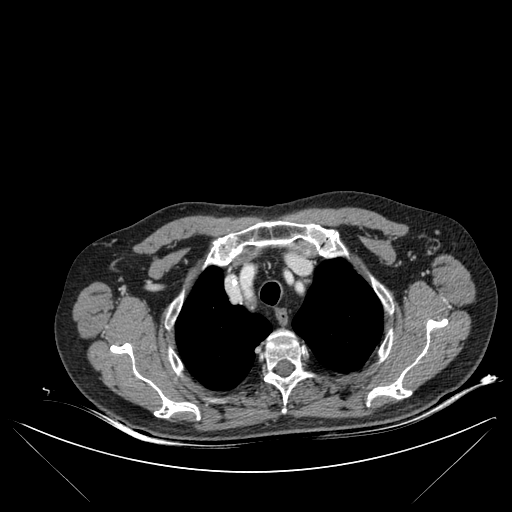
Thorax | CT scan slice
bone: 379:330:392:360, 110:343:200:419, 206:221:343:265, 167:294:182:327, 371:277:393:313, 366:319:447:405, 262:332:312:404, 168:349:182:373 | lung: 260:282:279:304, 175:266:271:390, 292:258:382:372